Abdomen. CT. Field of view 440 mm wide, 2.50 mm slice spacing. 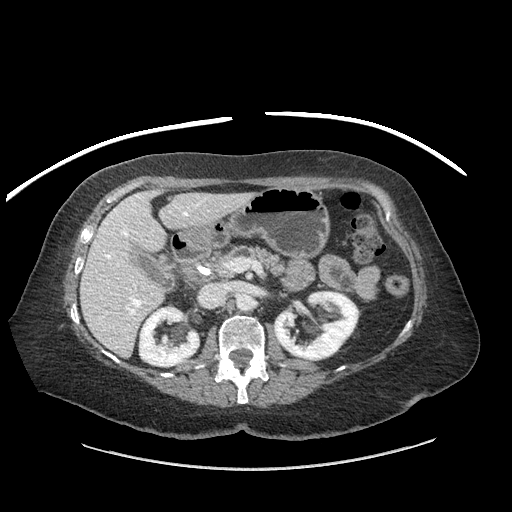
pancreas: x1=187 y1=247 x2=285 y2=283